Slice 564 of 856, CT slice 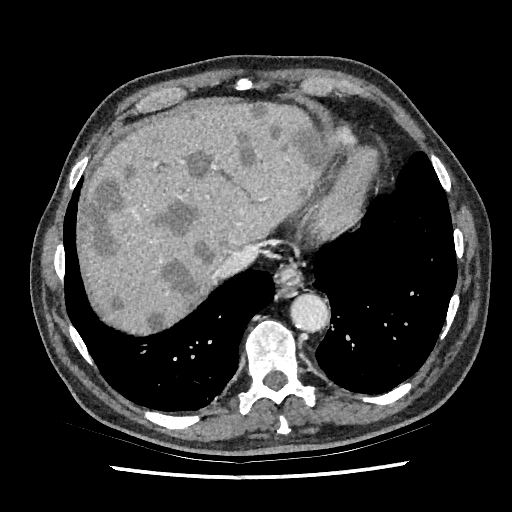 liver:
  - box=[78, 104, 323, 333]
hepatic_lesion:
  - box=[192, 241, 215, 263]
  - box=[79, 165, 136, 255]
  - box=[110, 295, 125, 309]
  - box=[293, 125, 322, 169]
  - box=[279, 142, 289, 152]
  - box=[151, 199, 199, 234]
  - box=[269, 126, 280, 139]
  - box=[218, 169, 232, 181]
  - box=[185, 150, 212, 178]
  - box=[219, 238, 227, 246]
  - box=[161, 259, 208, 309]
  - box=[236, 131, 256, 168]
  - box=[297, 188, 307, 200]
  - box=[251, 104, 266, 118]
  - box=[144, 311, 166, 331]